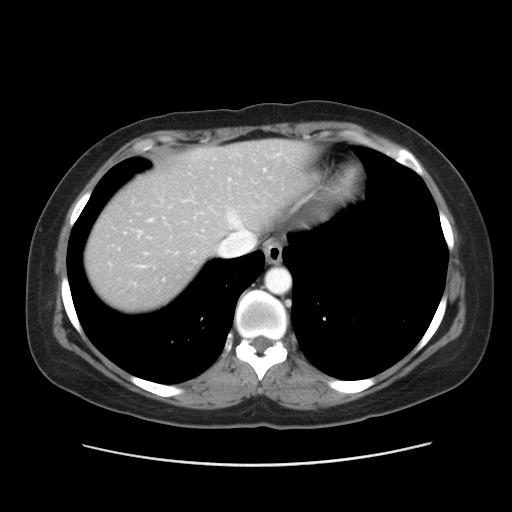 Computed tomography | Liver

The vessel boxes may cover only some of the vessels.
Hepatic vessel — x1=229, y1=213, x2=240, y2=228; x1=149, y1=219, x2=151, y2=220; x1=139, y1=231, x2=141, y2=235.